Slice 25 of 36 | Image size 512x512 | Abdomen | Computed tomography

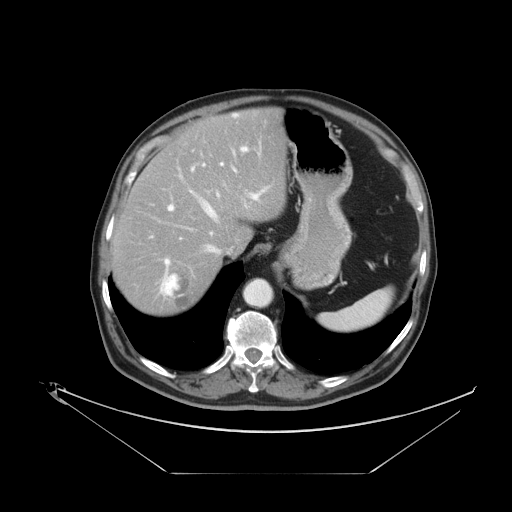 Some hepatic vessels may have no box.
Most prominent 15 of 20 hepatic vessel regions — region(205, 245, 219, 252); region(257, 144, 260, 155); region(191, 166, 194, 170); region(232, 167, 236, 171); region(167, 202, 173, 209); region(232, 149, 235, 159); region(240, 146, 248, 151); region(189, 190, 193, 194); region(186, 228, 192, 230); region(159, 257, 177, 297); region(178, 167, 182, 178); region(244, 201, 247, 207); region(217, 191, 219, 197); region(197, 196, 218, 221); region(248, 187, 267, 200).